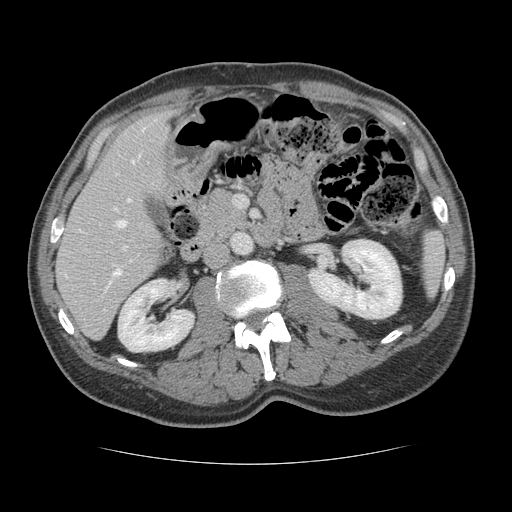

Computed tomography
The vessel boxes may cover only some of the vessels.
hepatic_vessel:
  - 114:267:120:275
  - 132:160:135:162
  - 116:220:125:227
  - 79:229:81:231
  - 138:153:140:156
  - 113:207:116:209
  - 105:281:110:290
  - 115:173:117:174
  - 141:127:144:130
  - 122:245:126:249
  - 127:199:130:201
  - 65:275:66:276